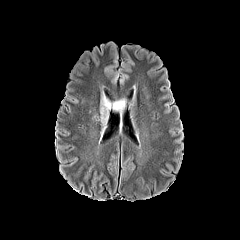
FLAIR MR.
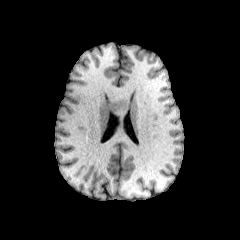
T1-weighted MR image of the same slice.
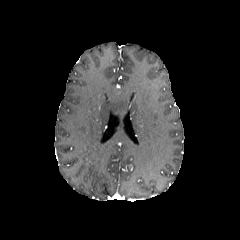
Post-contrast T1-weighted MR image.
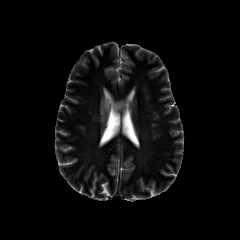
T2-weighted MR image.
Image size 240x240.
Edema: rect(97, 90, 126, 131).